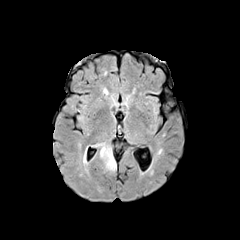
FLAIR MR.
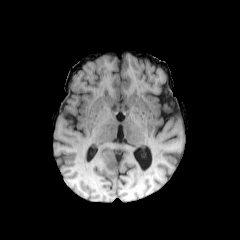
T1-weighted MR image of the same slice.
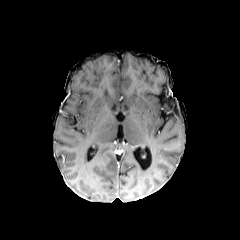
Post-contrast T1-weighted magnetic resonance.
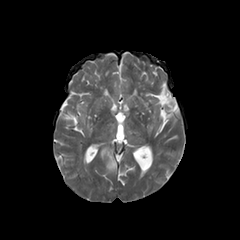
T2-weighted MR image.
Brain
edema: left=83, top=146, right=87, bottom=165; left=91, top=142, right=116, bottom=171